512x512. CT scan slice. Slice 22/98.

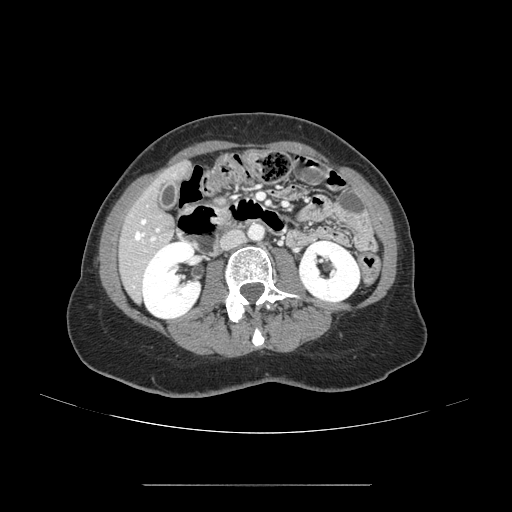

pancreas:
  - (left=218, top=201, right=229, bottom=217)